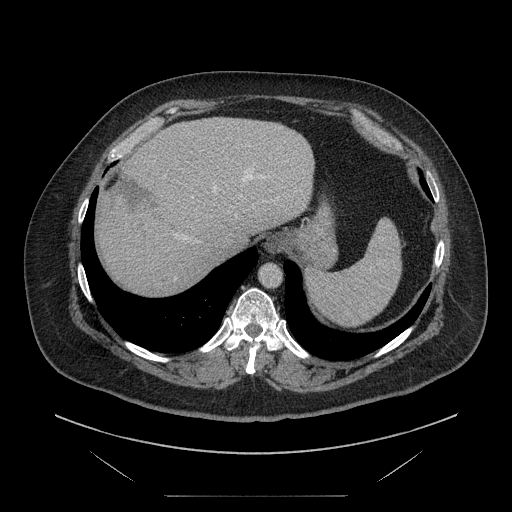
Abdomen. Image size 512x512. CT image. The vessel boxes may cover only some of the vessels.
Hepatic vessel: [172,231,200,242], [214,188,219,194], [240,163,263,186].
Liver tumor: [110,175,160,217].